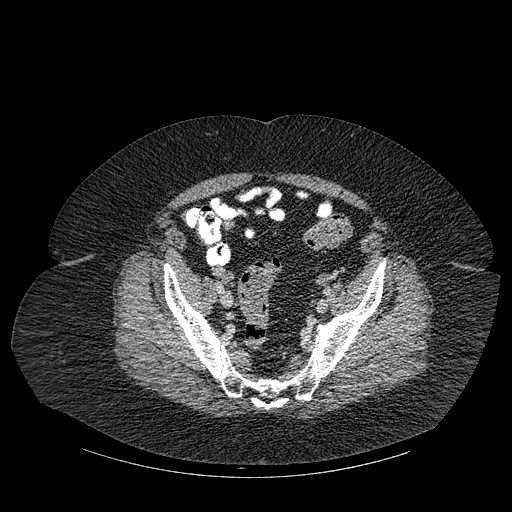
512x512; CT slice
<segmentation>
  <bone>bbox(164, 258, 385, 408); bbox(220, 245, 229, 262)</bone>
</segmentation>